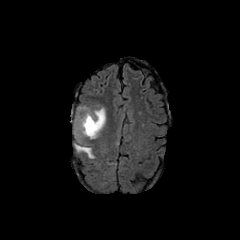
FLAIR MR.
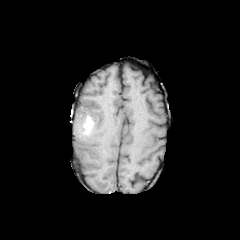
T1-weighted MR image of the same slice.
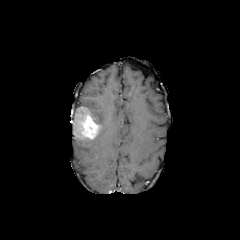
Post-contrast T1-weighted MR image.
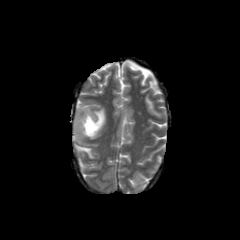
Same slice, T2-weighted magnetic resonance.
Brain
enhancing tumor: bbox(73, 107, 100, 140) | edema: bbox(90, 107, 106, 139); bbox(74, 138, 95, 158)